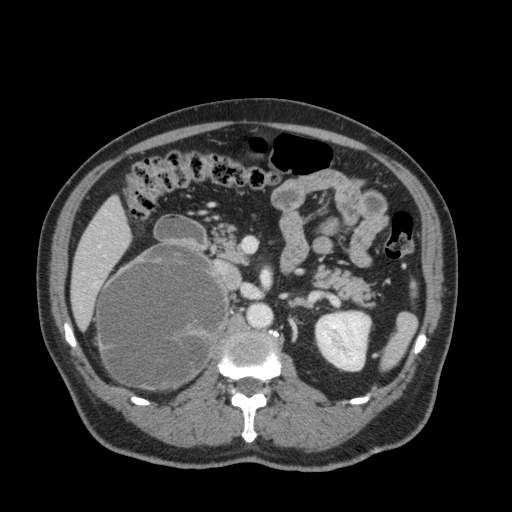
Abdomen. CT scan slice.
Liver — box(72, 197, 129, 328).
Kidney — box(316, 312, 370, 370).